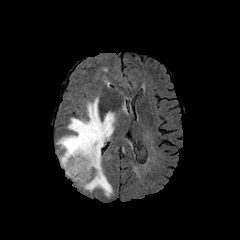
FLAIR MR image.
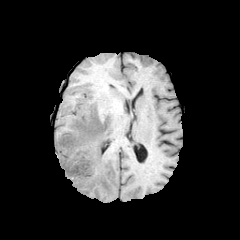
Same slice, T1-weighted magnetic resonance.
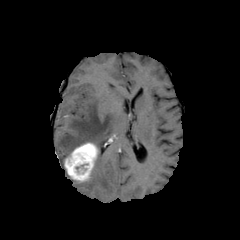
Post-contrast T1-weighted magnetic resonance of the same slice.
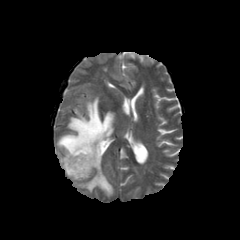
Same slice, T2-weighted MRI.
Edema: bounding box [57, 97, 115, 196].
Enhancing tumor: bounding box [63, 143, 98, 183].